CT image. Liver. 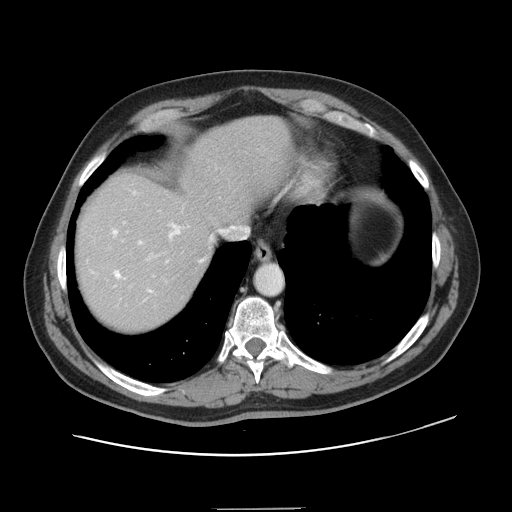
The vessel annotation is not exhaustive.
Findings:
- hepatic vessel: [112,229,117,235], [115,271,119,276], [169,225,181,236], [149,290,151,291], [133,192,135,193], [138,241,141,243], [200,260,202,261]